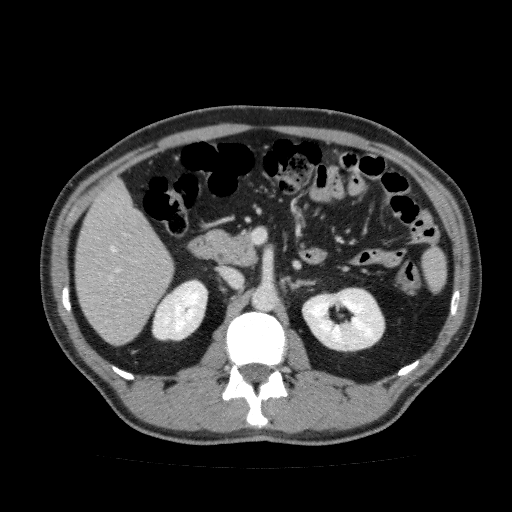
512x512 px, CT slice
Segmented structures:
- kidney: (303,288,384,350), (152,280,206,339)
- liver: (74,177,173,344)